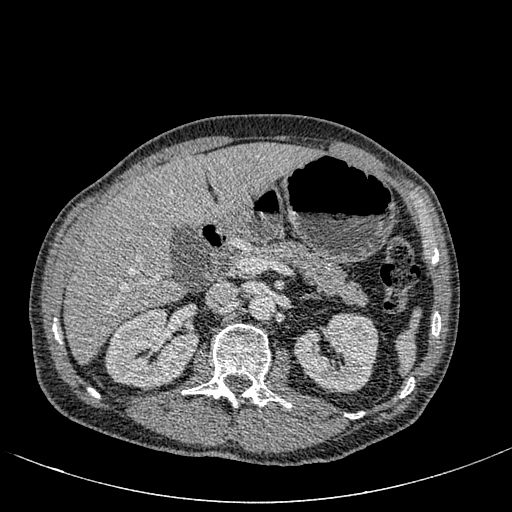
512x512 px, CT image

Kidney = 105:309:198:387, 294:314:377:392.
Liver = 64:143:322:364.